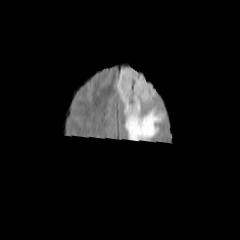
FLAIR MR.
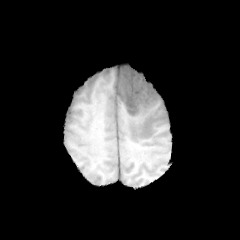
T1-weighted MR.
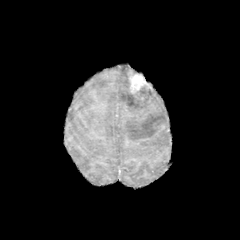
Post-contrast T1-weighted MR.
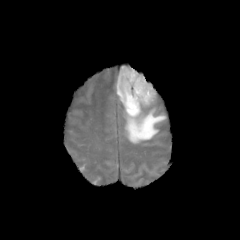
T2-weighted MR image.
Head
Edema at 116, 65, 166, 143.
Enhancing tumor at 126, 70, 150, 97.